CT.
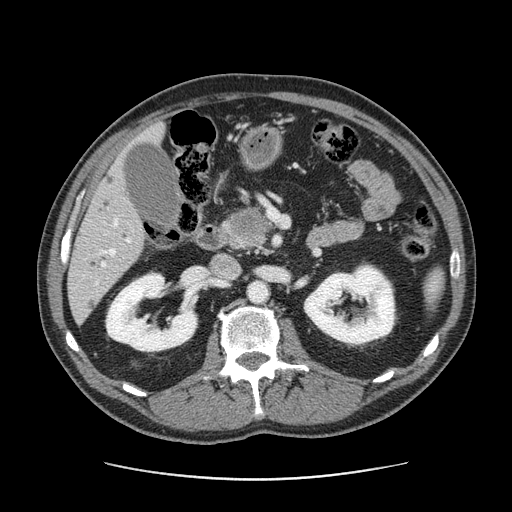
Findings:
- pancreatic tumor: {"x1": 229, "y1": 209, "x2": 267, "y2": 240}
- pancreas: {"x1": 222, "y1": 213, "x2": 270, "y2": 249}